FLAIR MRI.
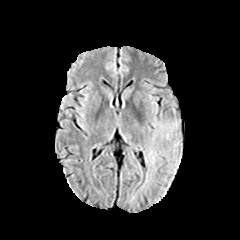
T1-weighted MRI.
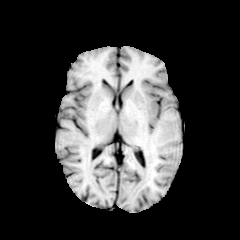
Post-contrast T1-weighted MR.
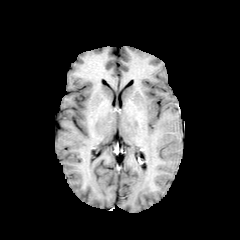
T2-weighted MR.
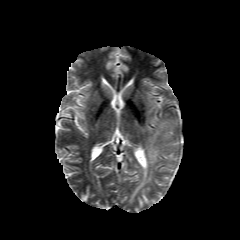
Brain.
edema: region(144, 142, 157, 165); region(152, 120, 177, 140)